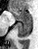

MR. Medial temporal lobe. anterior hippocampus: <box>9,8,32,20</box> | posterior hippocampus: <box>18,21,32,37</box>